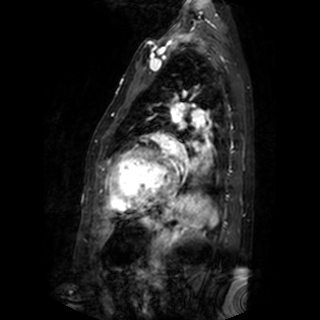 MR image. Cardiac. 320x320.

left_atrium:
  - [169,144,179,156]
  - [172,110,181,121]